512x512 px; Abdomen; CT

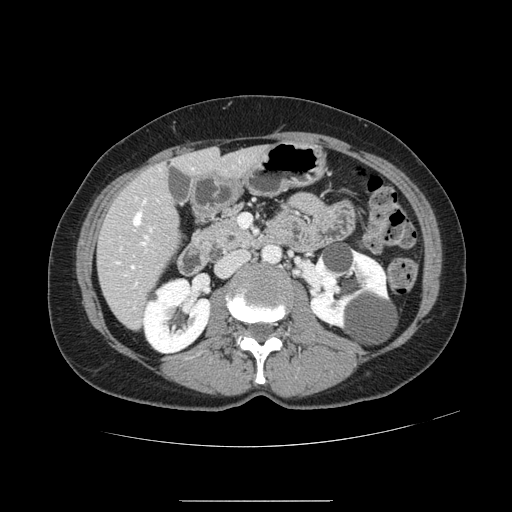 The pancreas lies within left=193, top=210, right=264, bottom=262. The pancreatic tumor appears at left=208, top=247, right=224, bottom=262.